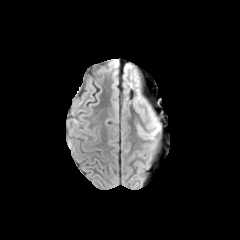
FLAIR MR.
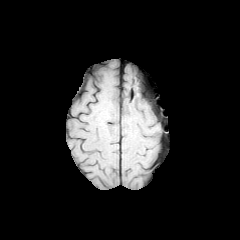
T1-weighted MR.
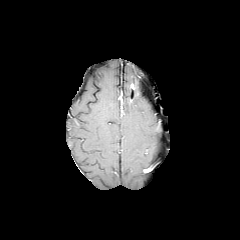
Post-contrast T1-weighted MR image.
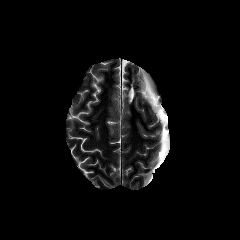
T2-weighted MR of the same slice.
Brain
Segmented structures:
- edema: [x1=147, y1=108, x2=159, y2=128], [x1=142, y1=129, x2=159, y2=139]